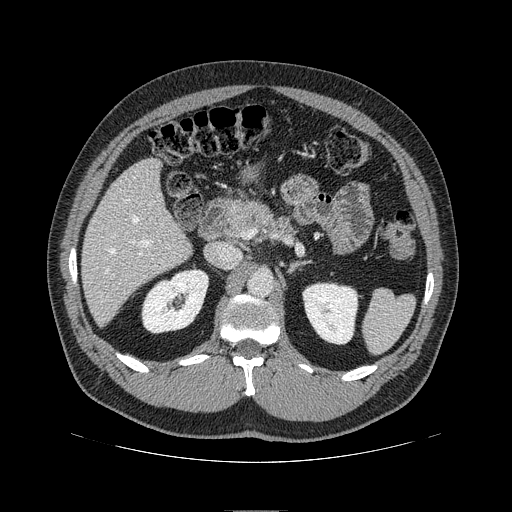 CT image.
The pancreas is located at (225, 201, 294, 239). The pancreatic tumor is bounded by (241, 211, 259, 226).